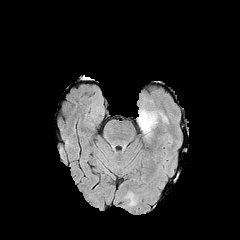
FLAIR MR image.
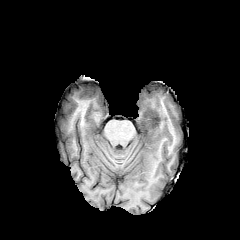
T1-weighted MR image of the same slice.
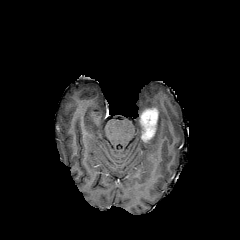
Same slice, post-contrast T1-weighted MRI.
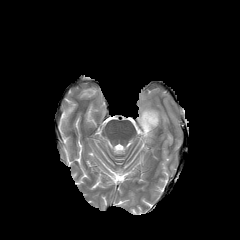
T2-weighted magnetic resonance of the same slice.
Brain
Annotated regions:
• enhancing tumor: 140 108 157 141
• edema: 137 109 147 129